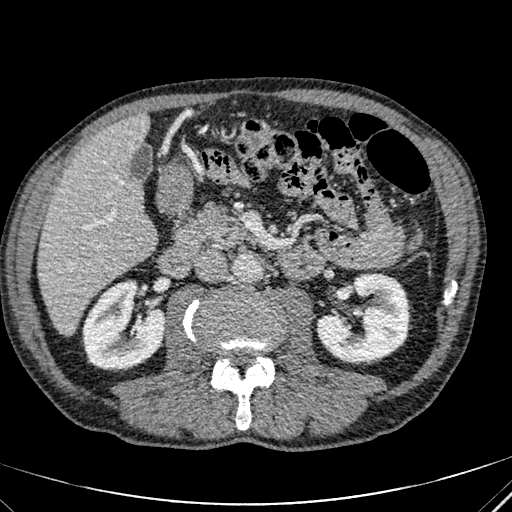
CT scan slice
liver:
  - 38 113 155 335
kidney:
  - 84 282 163 368
  - 318 274 408 361